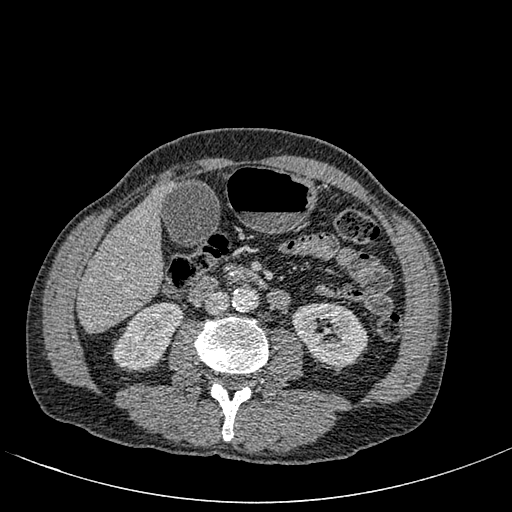 Liver | Image size 512x512 | CT slice

Kidney: <bbox>113, 303, 182, 369</bbox>, <bbox>292, 302, 367, 367</bbox>.
Liver: <bbox>78, 190, 162, 330</bbox>.